Slice 111 of 155
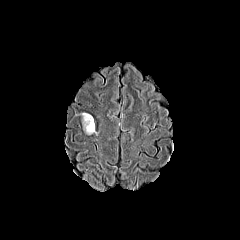
FLAIR magnetic resonance.
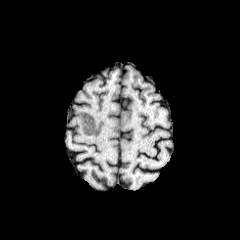
T1-weighted MR image.
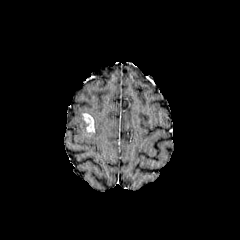
Same slice, post-contrast T1-weighted MR.
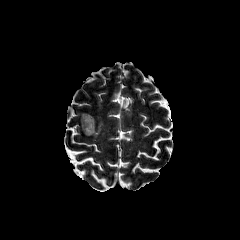
T2-weighted MRI.
<segmentation>
  <edema>l=81, t=117, r=99, b=136</edema>
  <enhancing_tumor>l=83, t=113, r=94, b=132</enhancing_tumor>
</segmentation>